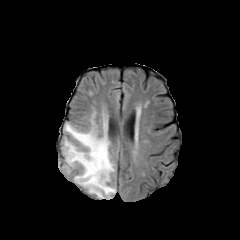
FLAIR MR.
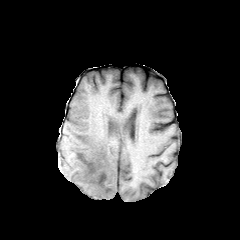
T1-weighted magnetic resonance.
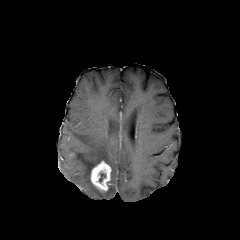
Post-contrast T1-weighted MR.
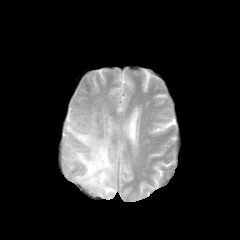
Same slice, T2-weighted MR image.
Head
Segmented structures:
* non-enhancing tumor core: region(89, 160, 107, 174)
* enhancing tumor: region(90, 161, 111, 192)
* edema: region(64, 112, 116, 199)